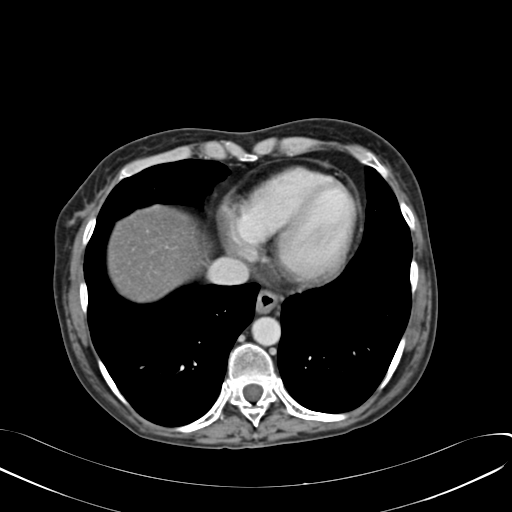

CT; 512x512 px
Annotated regions:
• liver: 109,210,198,301